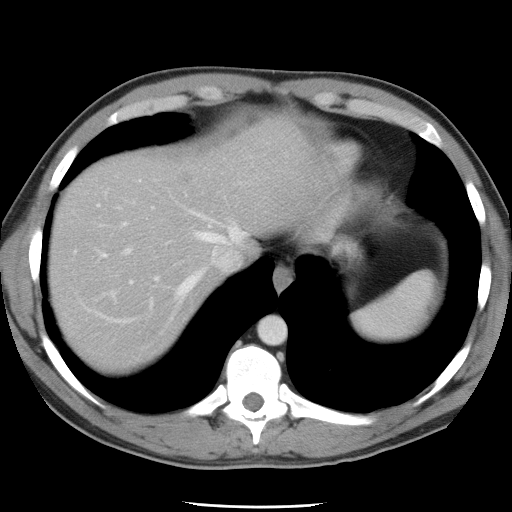
Image size 512x512. CT.
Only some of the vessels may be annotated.
9 hepatic vessel regions are bounded by box(112, 320, 117, 320); box(122, 223, 126, 225); box(112, 293, 114, 294); box(130, 281, 132, 283); box(186, 209, 246, 269); box(124, 248, 130, 253); box(155, 276, 158, 280); box(176, 267, 205, 300); box(100, 253, 107, 257).